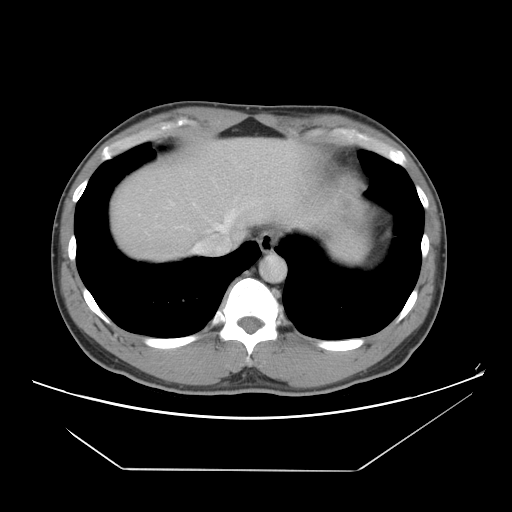
CT
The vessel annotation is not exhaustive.
hepatic vessel: 194, 209, 238, 253; 234, 196, 236, 198 | liver tumor: 336, 195, 354, 211